Slice index 65. Brain.
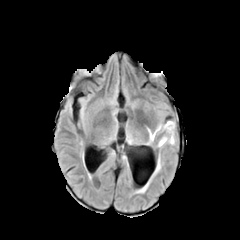
FLAIR MR image.
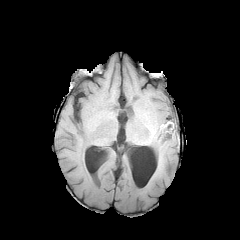
T1-weighted magnetic resonance.
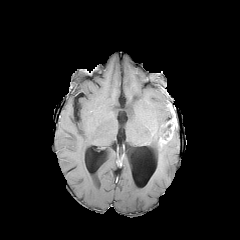
Post-contrast T1-weighted magnetic resonance.
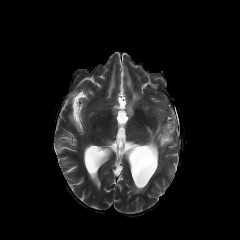
Same slice, T2-weighted magnetic resonance.
{
  "edema": [
    "[147,125,166,147]",
    "[154,155,160,174]"
  ],
  "non-enhancing_tumor_core": [
    "[162,121,173,137]"
  ],
  "enhancing_tumor": [
    "[160,131,171,145]"
  ]
}